Hippocampus; MR image; Field of view 33 mm wide, 1.00 mm slice spacing
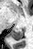

The posterior hippocampus lies within box=[8, 29, 22, 40].